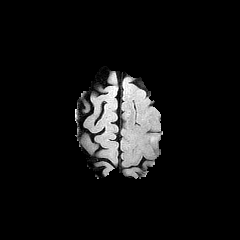
FLAIR magnetic resonance.
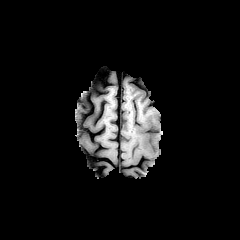
T1-weighted MRI.
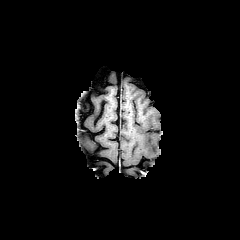
Same slice, post-contrast T1-weighted MR.
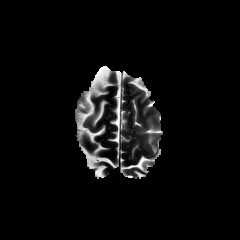
T2-weighted magnetic resonance of the same slice.
{"edema": ["149 124 158 141"]}